Liver | Slice 361 of 654 | CT
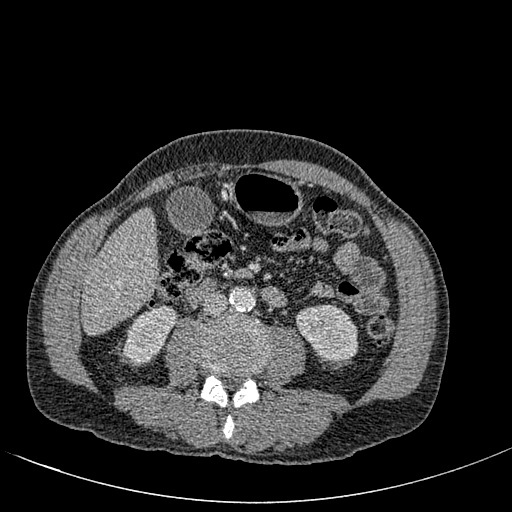 The liver is located at l=81, t=207, r=156, b=332. 2 kidney regions are bounded by l=296, t=305, r=357, b=361; l=123, t=306, r=176, b=364.